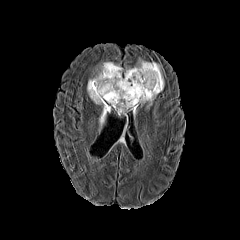
FLAIR MR.
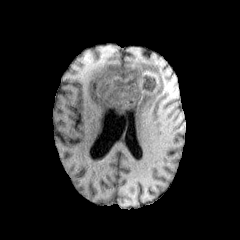
T1-weighted MR image of the same slice.
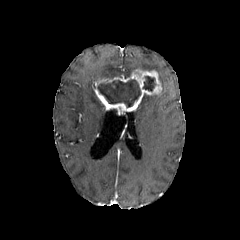
Post-contrast T1-weighted MRI.
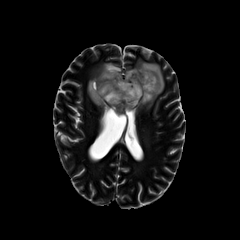
T2-weighted MR.
240x240 px
Enhancing tumor = region(93, 68, 161, 113).
Non-enhancing tumor core = region(93, 79, 141, 107); region(142, 76, 156, 92).
Edema = region(124, 59, 164, 93); region(98, 109, 104, 130); region(87, 61, 122, 107); region(140, 93, 157, 109).